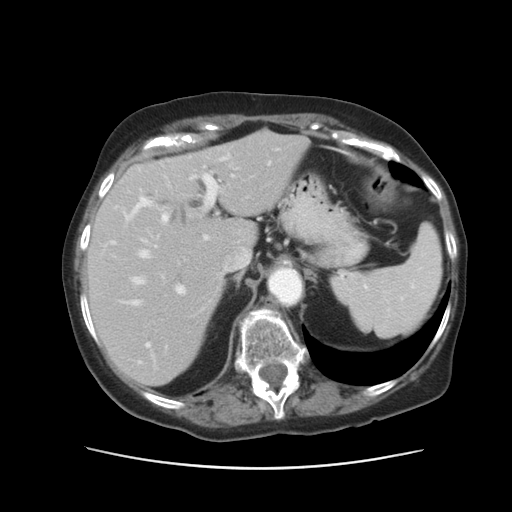

CT image
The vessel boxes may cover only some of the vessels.
{"partial": true, "hepatic_vessel": {"n_total": 23, "boxes": ["138, 239, 149, 257", "189, 213, 193, 216", "175, 286, 184, 294", "119, 300, 140, 306", "166, 182, 169, 187", "201, 166, 224, 211", "224, 249, 249, 270", "217, 154, 229, 161", "145, 343, 149, 350", "202, 233, 212, 240", "130, 277, 143, 285", "114, 195, 151, 221", "161, 206, 169, 225", "150, 351, 154, 363", "106, 241, 114, 244"]}}